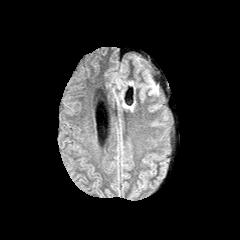
FLAIR MRI.
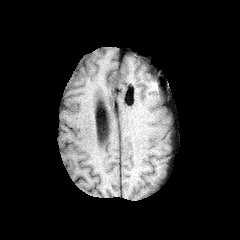
T1-weighted MR.
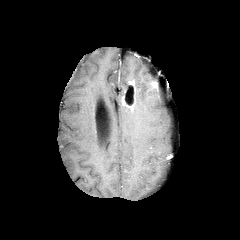
Post-contrast T1-weighted MRI.
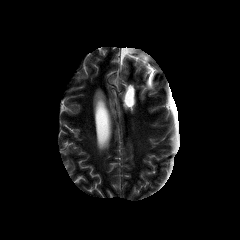
T2-weighted MR.
240x240 px
Edema: bounding box <bbox>143, 83, 157, 92</bbox>.